FLAIR MRI.
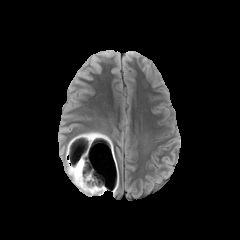
T1-weighted MR.
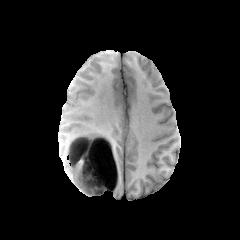
Post-contrast T1-weighted MRI.
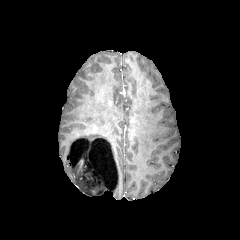
T2-weighted MR.
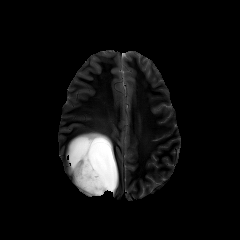
Non-enhancing tumor core — 68:136:111:194.
Edema — 68:164:97:195, 98:140:112:158, 77:132:109:141.